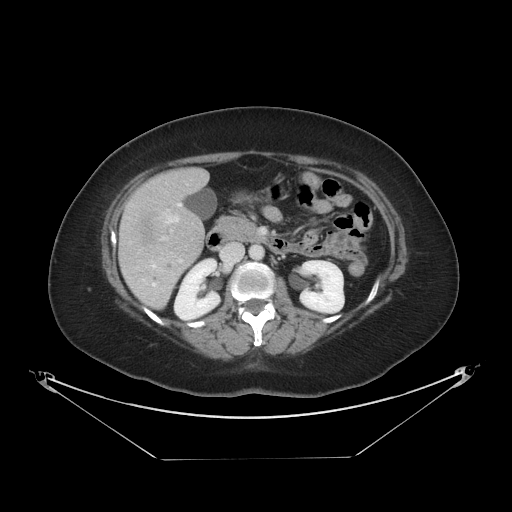
Abdomen | CT slice
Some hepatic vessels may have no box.
Liver tumor = <bbox>141, 220, 155, 242</bbox>.
Hepatic vessel = <bbox>151, 264, 156, 268</bbox>, <bbox>166, 216, 178, 223</bbox>, <bbox>152, 283, 154, 285</bbox>, <bbox>162, 237, 166, 238</bbox>, <bbox>178, 204, 180, 205</bbox>.